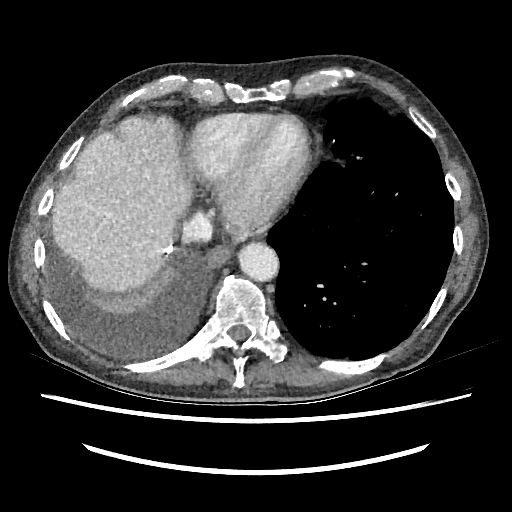 512x512. CT image. The liver appears at <box>53,117,190,289</box>.